CT image | Field of view 351 mm wide, 1.00 mm slice spacing 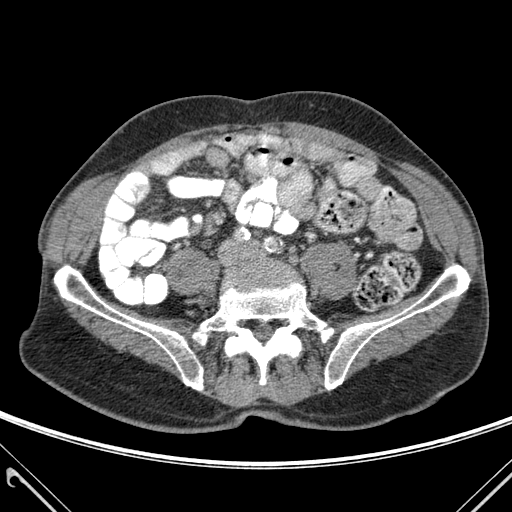 bone:
  - x1=193 y1=271 x2=333 y2=384
  - x1=325 y1=265 x2=469 y2=389
  - x1=54 y1=266 x2=202 y2=389